FLAIR MR.
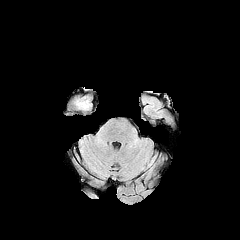
T1-weighted MR image.
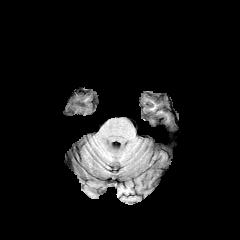
Post-contrast T1-weighted magnetic resonance.
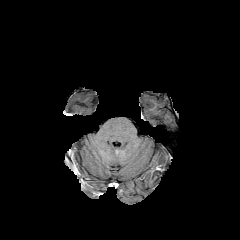
T2-weighted MRI.
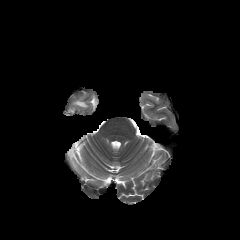
240x240
The edema is at rect(76, 100, 88, 109).